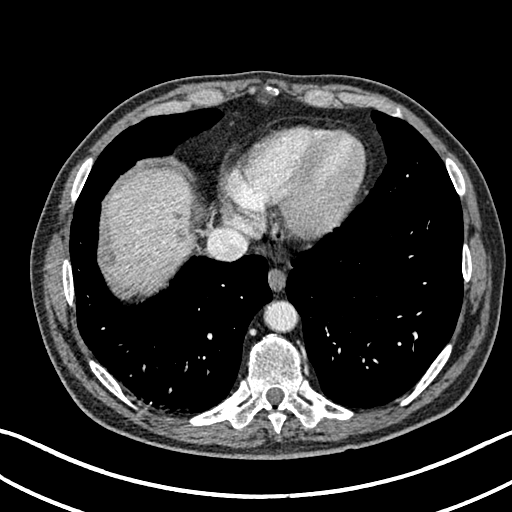 Computed tomography.
liver: rect(105, 170, 191, 291) | focal liver lesion: rect(177, 229, 186, 241); rect(105, 249, 115, 266)